CT image | Abdomen | Field of view 404x404 mm

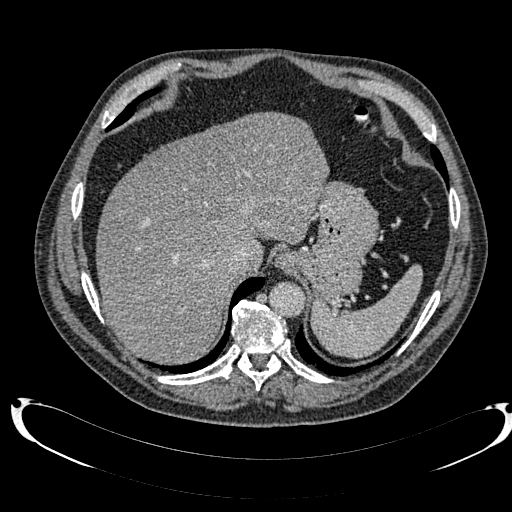 2 liver regions are bounded by bbox(149, 143, 172, 154); bbox(97, 112, 327, 362). The focal liver lesion is located at bbox(137, 120, 267, 222).